Field of view 432x432 mm; CT slice; Abdomen
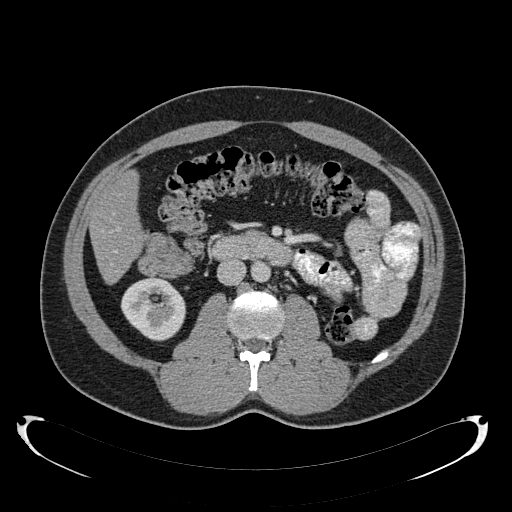

liver:
  - rect(90, 170, 142, 283)
kidney:
  - rect(121, 278, 184, 339)